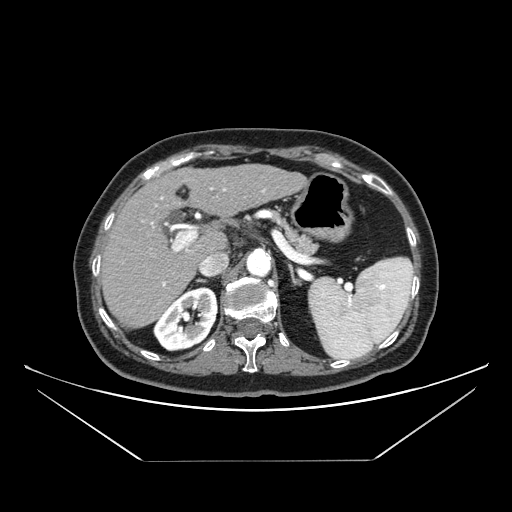 CT; Abdomen
Segmented structures:
* pancreas: {"x1": 269, "y1": 210, "x2": 317, "y2": 255}